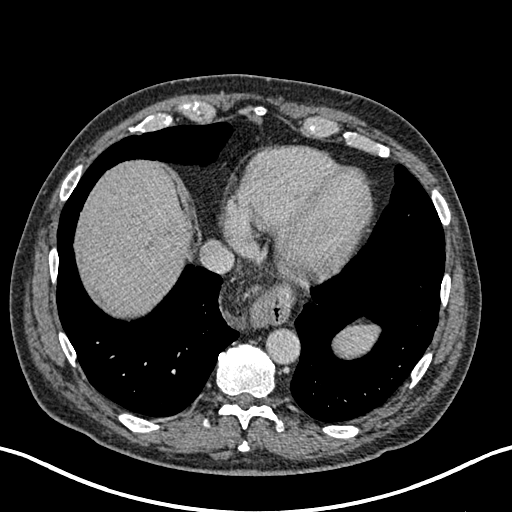 Computed tomography | 512x512
The liver is located at l=77, t=160, r=189, b=315. The focal liver lesion is bounded by l=143, t=240, r=154, b=251.